CT image 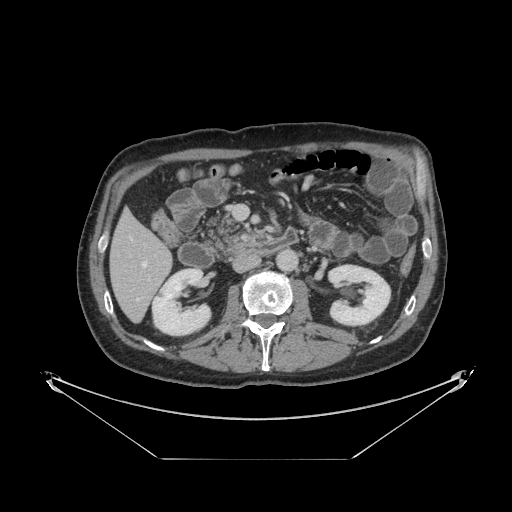
• pancreas: box=[202, 211, 258, 260]
• pancreatic tumor: box=[241, 233, 250, 242]